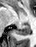 Magnetic resonance | Hippocampus
The posterior hippocampus is located at [x1=16, y1=23, x2=30, y2=35].